Slice 95 of 155
FLAIR MRI.
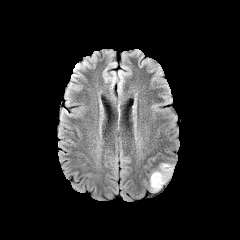
T1-weighted MR.
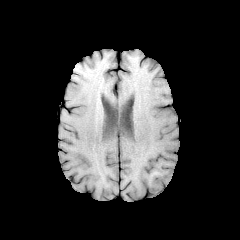
Post-contrast T1-weighted MR.
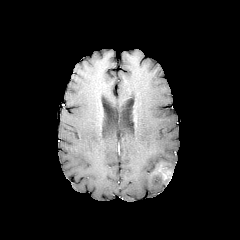
T2-weighted MRI.
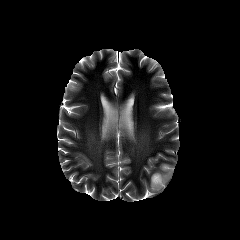
The edema appears at 150:163:174:192.